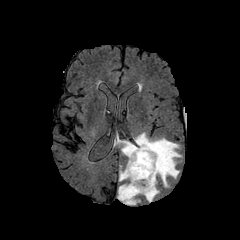
FLAIR MR image.
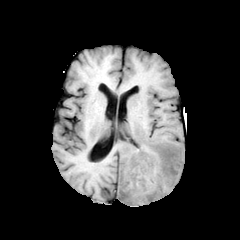
T1-weighted magnetic resonance.
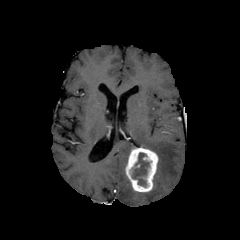
Post-contrast T1-weighted MRI.
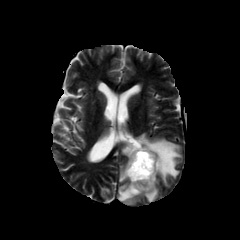
T2-weighted MR image of the same slice.
Head.
3 edema regions are located at l=113, t=134, r=133, b=156; l=117, t=132, r=182, b=204; l=118, t=164, r=128, b=182. The enhancing tumor appears at l=125, t=146, r=159, b=192. The non-enhancing tumor core is bounded by l=135, t=153, r=147, b=175.